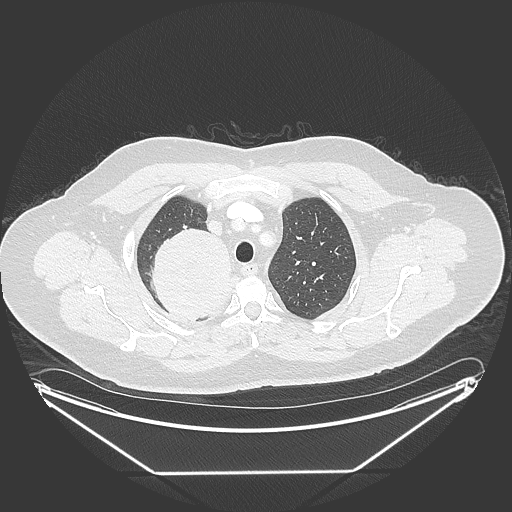

CT.
The lung tumor lies within rect(148, 228, 233, 321).